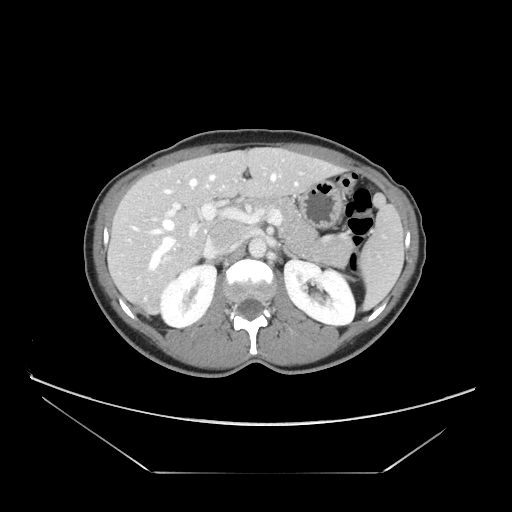
Computed tomography | Image size 512x512 | Abdomen

pancreatic_tumor:
  - box=[315, 237, 352, 267]
pancreas:
  - box=[253, 197, 328, 264]